CT slice | 512x512 px 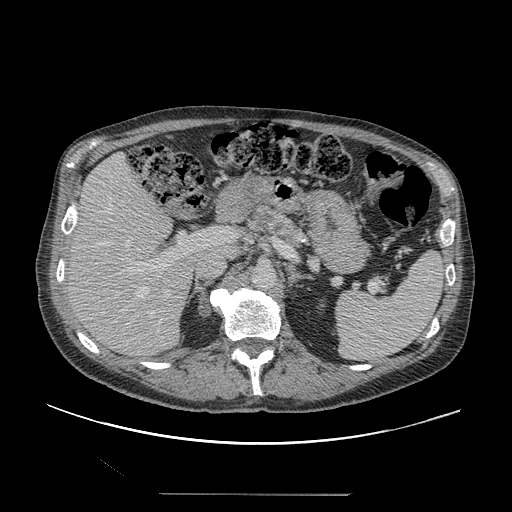

The pancreas is located at bbox(246, 204, 310, 251).